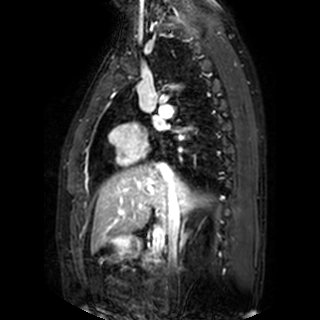
Image size 320x320 | Magnetic resonance | Cardiac

• left atrium: box=[157, 121, 166, 129]